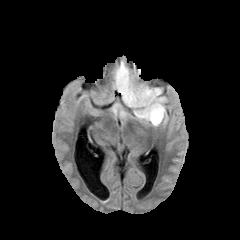
FLAIR magnetic resonance.
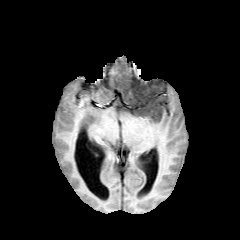
T1-weighted MR image.
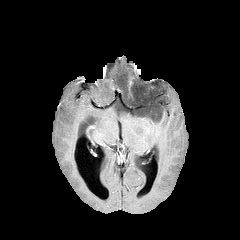
Post-contrast T1-weighted magnetic resonance.
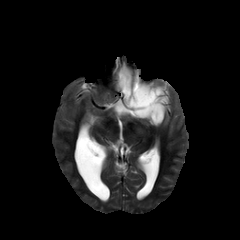
Same slice, T2-weighted MR image.
240x240, Head
2 edema regions are bounded by (113, 60, 139, 107), (111, 95, 168, 128). The non-enhancing tumor core is at (119, 69, 165, 122).